Computed tomography | Field of view 393 mm wide, 5.00 mm slice spacing | Liver | Slice 22 of 52
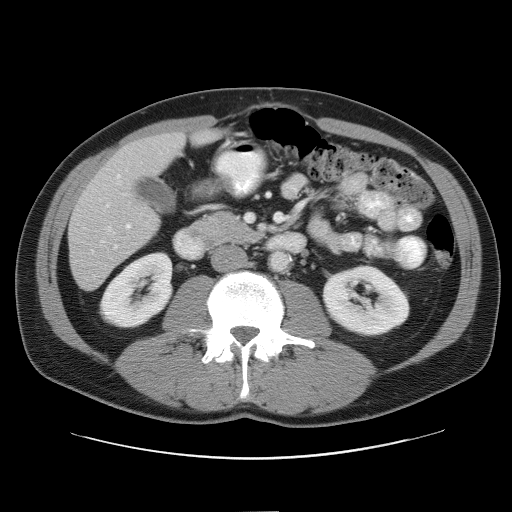

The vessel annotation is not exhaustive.
Annotated regions:
* hepatic vessel: 126,224,130,228; 199,137,208,140; 116,175,120,185; 101,241,104,242; 90,251,93,254; 114,246,116,248; 123,193,126,195; 105,227,113,234; 105,203,109,207